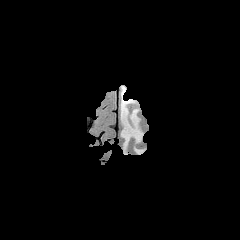
FLAIR MRI.
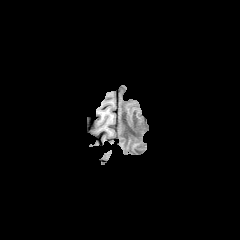
T1-weighted magnetic resonance.
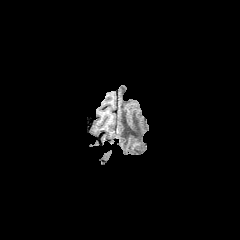
Post-contrast T1-weighted magnetic resonance.
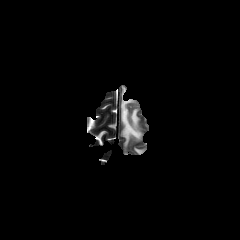
Same slice, T2-weighted magnetic resonance.
Edema — 119, 86, 145, 154.
Non-enhancing tumor core — 121, 104, 136, 127.